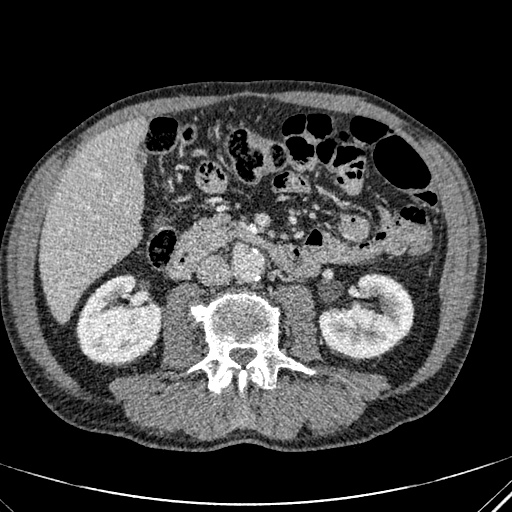

CT slice. Abdomen. 2 kidney regions are bounded by 320, 275, 412, 357; 78, 276, 160, 362. The liver is located at 40, 118, 144, 320.